Slice 510 of 908. CT image. 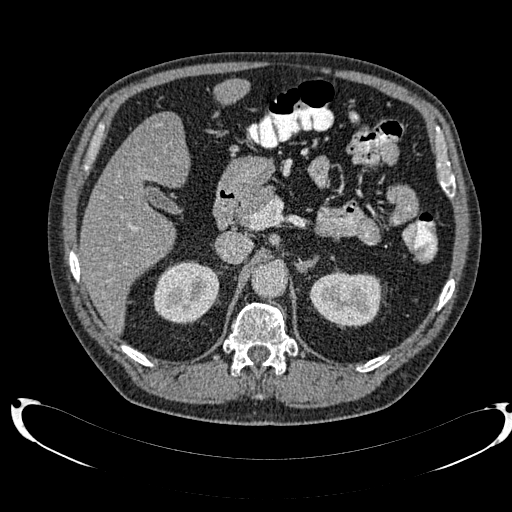
{
  "kidney": [
    "x1=154, y1=261, x2=218, y2=323",
    "x1=310, y1=271, x2=380, y2=326"
  ],
  "liver": [
    "x1=215, y1=80, x2=250, y2=104",
    "x1=80, y1=115, x2=189, y2=335"
  ],
  "focal_liver_lesion": [
    "x1=150, y1=114, x2=181, y2=138"
  ]
}